Head.
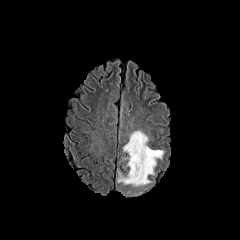
FLAIR MR image.
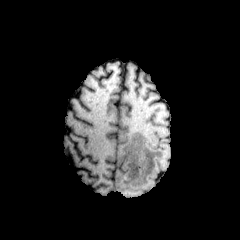
T1-weighted MRI of the same slice.
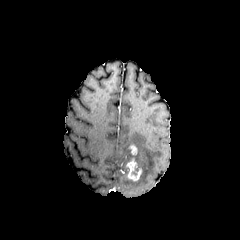
Post-contrast T1-weighted MRI of the same slice.
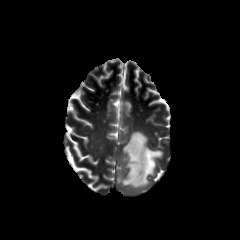
T2-weighted magnetic resonance.
The edema lies within [116,131,162,195]. 2 enhancing tumor regions appear at [125,160,142,181], [129,145,137,155].